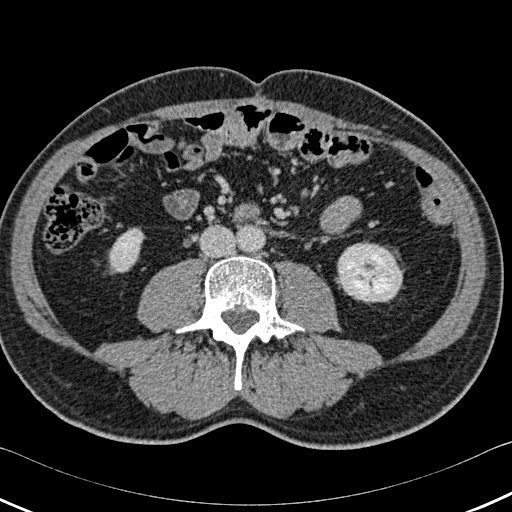 Abdomen | CT
Bone: 176,256,304,389.
Kidney: 338,244,401,301; 110,229,142,271.